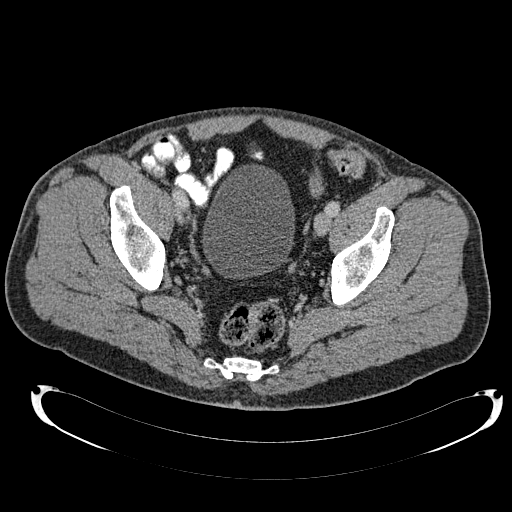

CT slice; Pelvis
<segmentation>
  <urinary_bladder>box(201, 164, 294, 278)</urinary_bladder>
</segmentation>